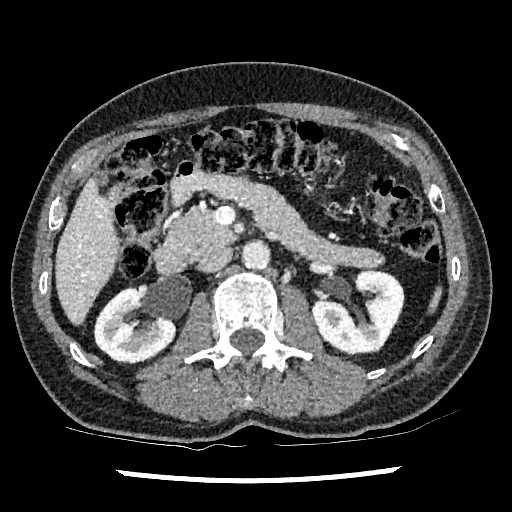
512x512. CT slice.
<segmentation>
  <kidney><bbox>313, 272, 403, 352</bbox>, <bbox>95, 289, 174, 361</bbox></kidney>
  <liver><bbox>56, 175, 119, 323</bbox></liver>
</segmentation>